Field of view 240 mm wide, 1.00 mm slice spacing | Brain | Slice 71/155
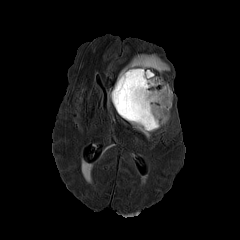
FLAIR magnetic resonance.
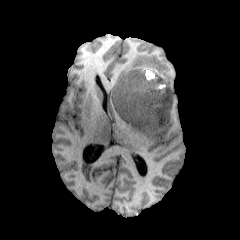
T1-weighted MRI.
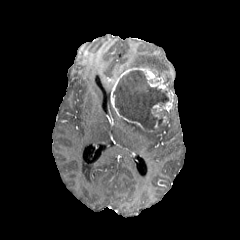
Post-contrast T1-weighted magnetic resonance.
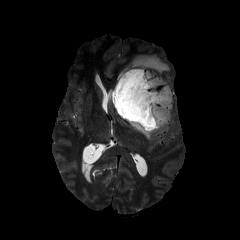
T2-weighted MR.
Segmented structures:
- edema: region(154, 112, 171, 135); region(119, 53, 169, 75); region(132, 125, 156, 140)
- non-enhancing tumor core: region(112, 70, 169, 131)
- enhancing tumor: region(160, 114, 167, 124); region(120, 67, 168, 90); region(110, 78, 143, 129); region(151, 91, 173, 118)